FLAIR MR image.
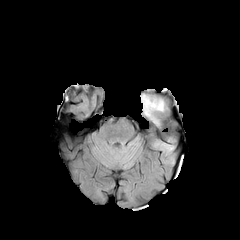
T1-weighted MR image.
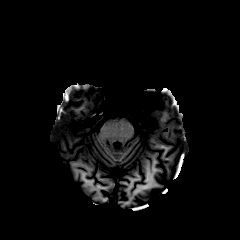
Post-contrast T1-weighted MR image.
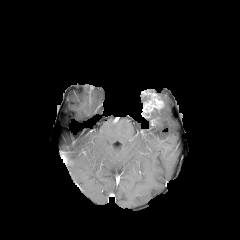
T2-weighted MR image.
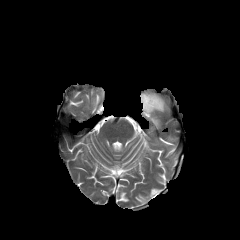
Brain
Findings:
• enhancing tumor: [x1=141, y1=93, x2=163, y2=117]